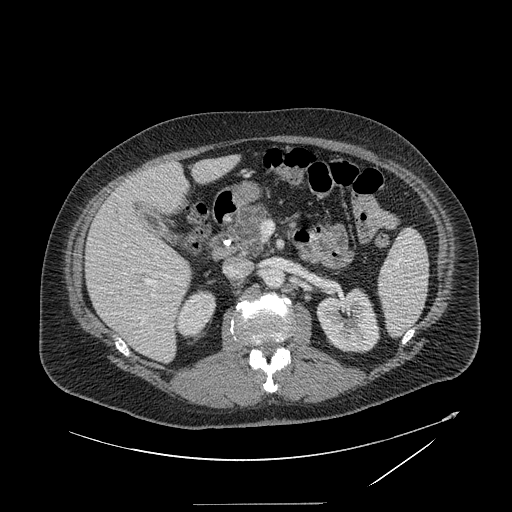
CT, Abdomen
pancreas:
  - (left=233, top=204, right=268, bottom=256)